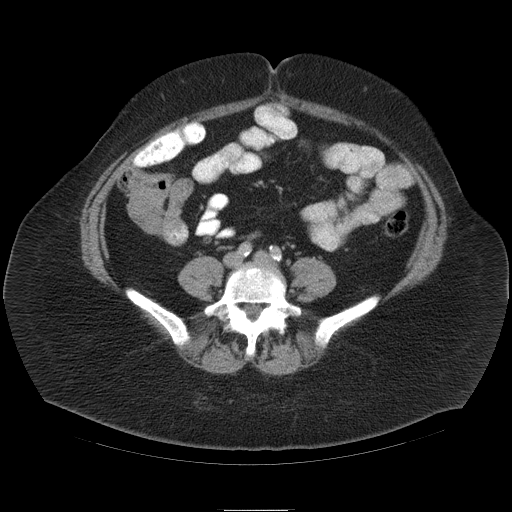

CT scan slice
The colon tumor is bounded by x1=132, y1=188, x2=165, y2=208.